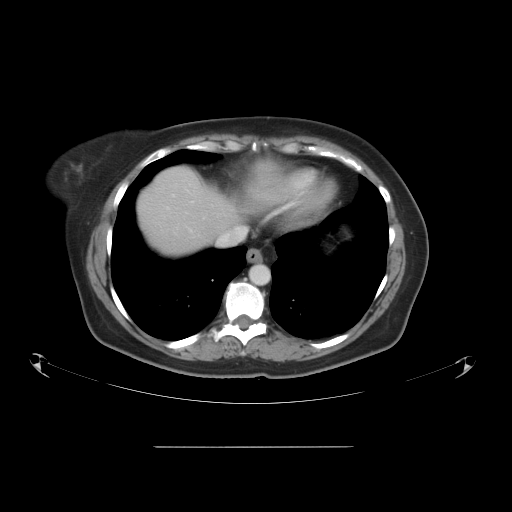

CT image. 512x512 px. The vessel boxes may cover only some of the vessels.
Hepatic vessel — [219,227,245,243], [186,189,189,191].